Hippocampus. MRI slice. Field of view 35 mm wide, 1.00 mm slice spacing.

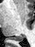

The posterior hippocampus is located at {"x1": 15, "y1": 36, "x2": 23, "y2": 41}.